Field of view 240x240 mm.
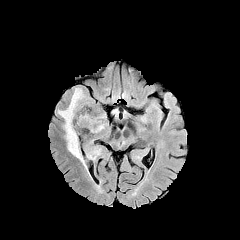
FLAIR MR image.
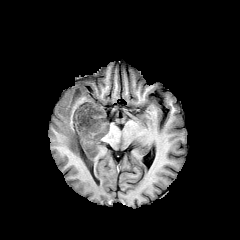
T1-weighted MR.
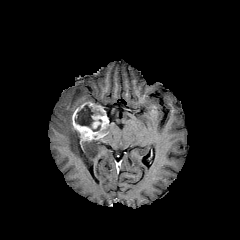
Same slice, post-contrast T1-weighted magnetic resonance.
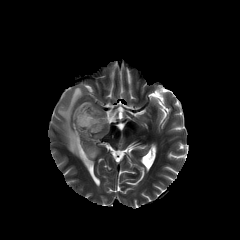
Same slice, T2-weighted magnetic resonance.
The non-enhancing tumor core is bounded by x1=75 y1=104 x2=102 y2=127. The enhancing tumor lies within x1=72 y1=102 x2=108 y2=140. 2 edema regions are bounded by x1=57 y1=87 x2=86 y2=169, x1=85 y1=146 x2=102 y2=160.